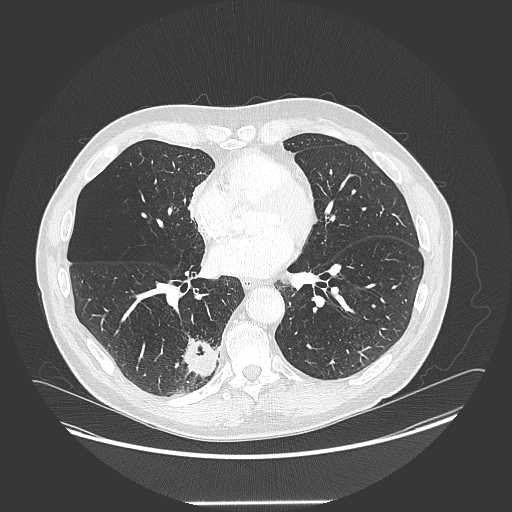 CT image

<segmentation>
  <lung_tumor>region(184, 339, 220, 376)</lung_tumor>
</segmentation>